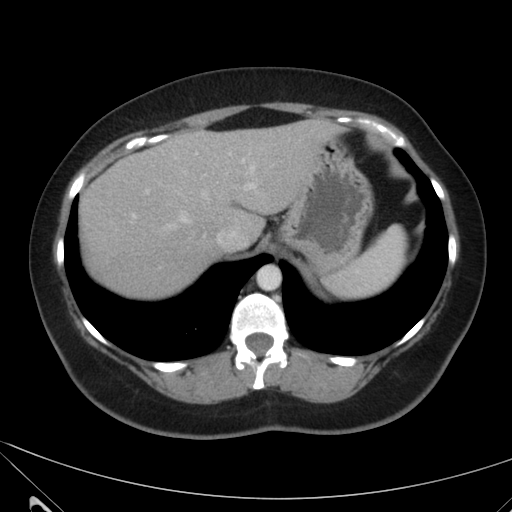
Image size 512x512, CT

The liver lies within (left=80, top=119, right=339, bottom=296).